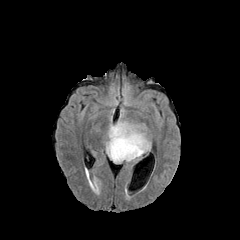
FLAIR MR image.
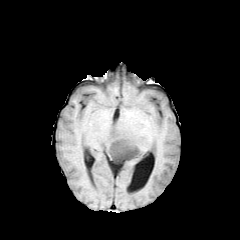
T1-weighted MR.
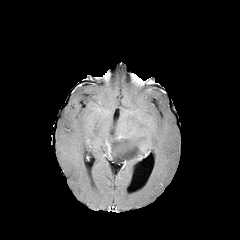
Post-contrast T1-weighted MRI of the same slice.
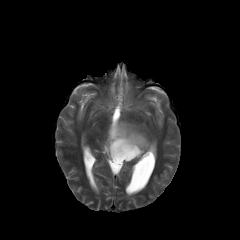
T2-weighted MR image of the same slice.
Brain
Findings:
- non-enhancing tumor core: <bbox>111, 136, 140, 163</bbox>
- edema: <bbox>103, 84, 153, 162</bbox>
- enhancing tumor: <bbox>116, 133, 135, 139</bbox>